Slice index 109.
FLAIR magnetic resonance.
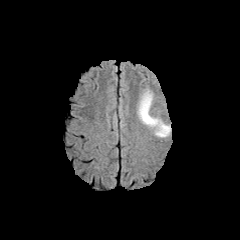
T1-weighted MR.
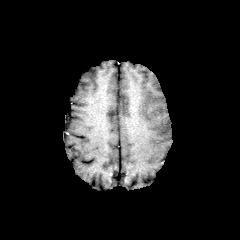
Post-contrast T1-weighted magnetic resonance.
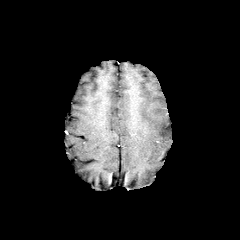
T2-weighted MR.
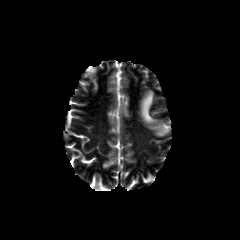
Edema: bounding box bbox=[137, 88, 171, 137].